CT scan slice | Slice 26 of 87
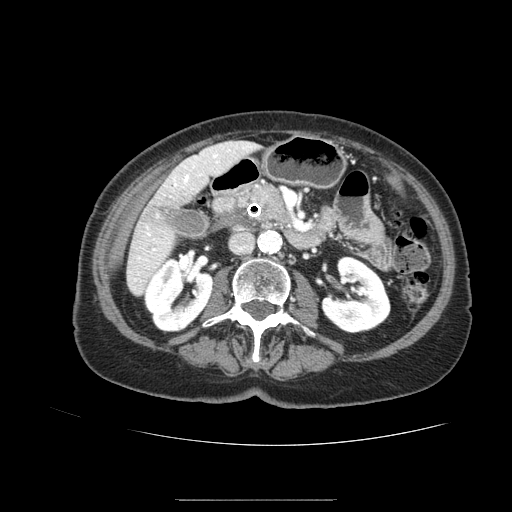

Pancreas at rect(239, 184, 285, 214).
Pancreatic tumor at rect(261, 201, 274, 217).